FLAIR MR image.
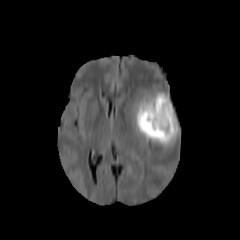
T1-weighted MR image.
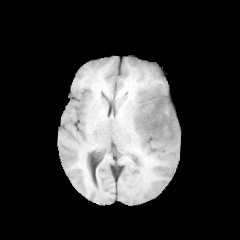
Post-contrast T1-weighted MRI.
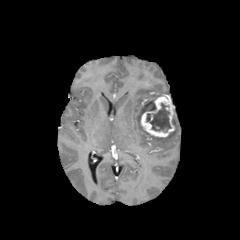
T2-weighted magnetic resonance.
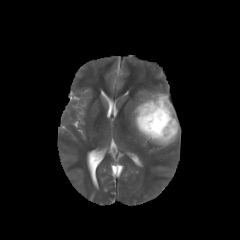
<segmentation>
  <edema>[127, 93, 179, 145]</edema>
  <enhancing_tumor>[140, 95, 175, 137]</enhancing_tumor>
  <non-enhancing_tumor_core>[142, 99, 155, 113], [146, 103, 171, 132]</non-enhancing_tumor_core>
</segmentation>